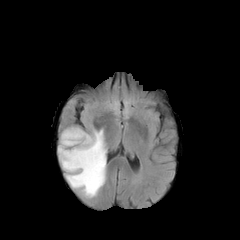
FLAIR magnetic resonance.
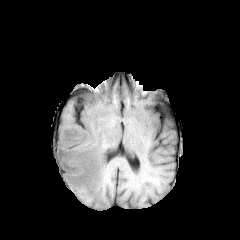
T1-weighted MR image of the same slice.
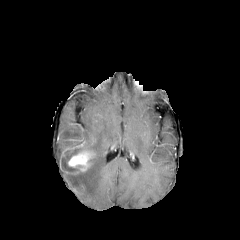
Post-contrast T1-weighted magnetic resonance of the same slice.
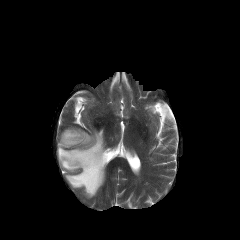
T2-weighted MR.
Edema: (57,128,106,197).
Enhancing tumor: (60,139,84,164), (67,149,95,172).